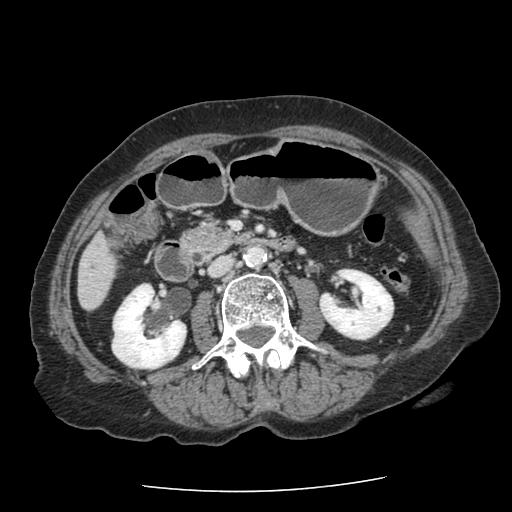

CT slice

pancreas:
  - left=183, top=223, right=241, bottom=257